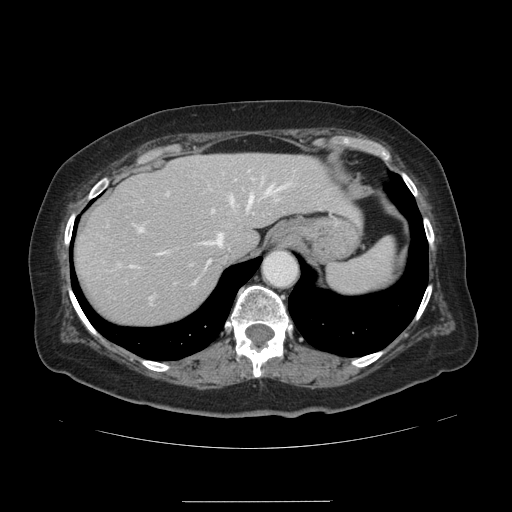 Liver, 512x512 px, CT scan slice

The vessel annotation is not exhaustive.
Hepatic vessel: bounding box 266:185:284:193, 129:265:137:267, 211:209:213:211, 148:296:152:303, 229:196:233:204, 246:195:252:206, 158:251:164:254, 138:227:142:231, 251:178:253:179, 166:191:167:194, 204:234:221:244.